CT slice. Field of view 490x490 mm. Slice 32/45. 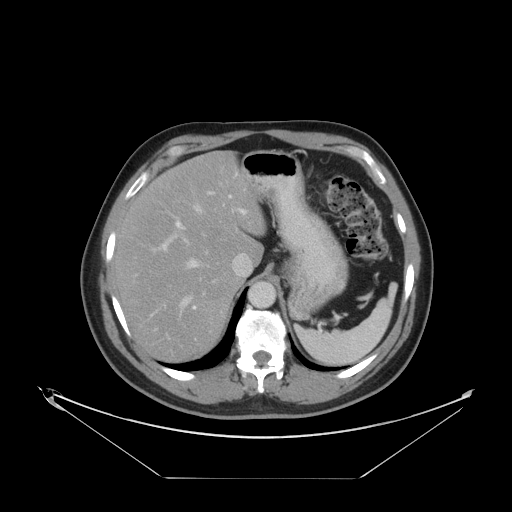 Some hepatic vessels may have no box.
* hepatic vessel: (187,259,196,266), (228,195,230,197), (233,253,251,273), (180,297,190,306), (209,192,213,194), (194,205,200,211), (238,208,245,213), (176,222,183,228), (193,306,195,308), (161,238,171,249)